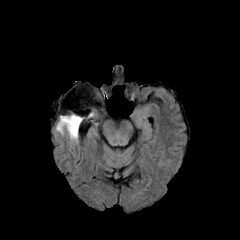
FLAIR magnetic resonance.
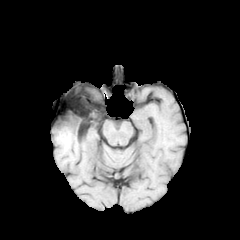
T1-weighted MR image.
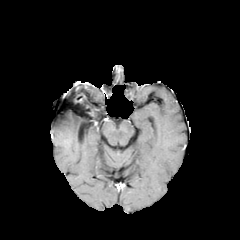
Post-contrast T1-weighted magnetic resonance.
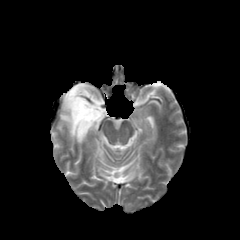
T2-weighted MRI of the same slice.
240x240 px.
Edema at l=56, t=117, r=83, b=143.
Non-enhancing tumor core at l=65, t=108, r=101, b=125.